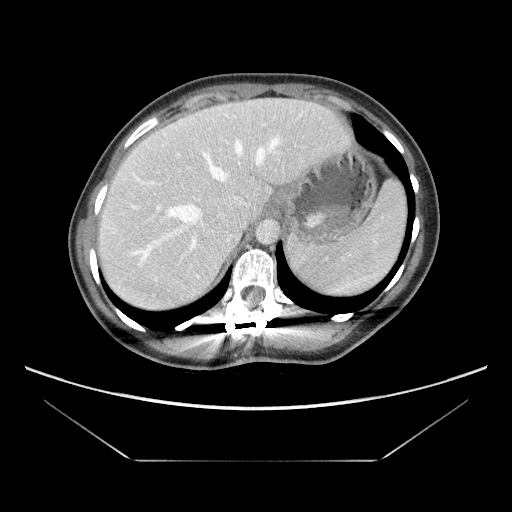 CT scan slice.

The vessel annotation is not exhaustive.
{"hepatic_vessel": ["box=[255, 136, 280, 165]", "box=[222, 214, 223, 217]", "box=[147, 198, 202, 251]", "box=[204, 153, 228, 181]", "box=[228, 196, 242, 203]", "box=[234, 140, 243, 157]", "box=[158, 206, 161, 209]", "box=[190, 234, 196, 249]"]}